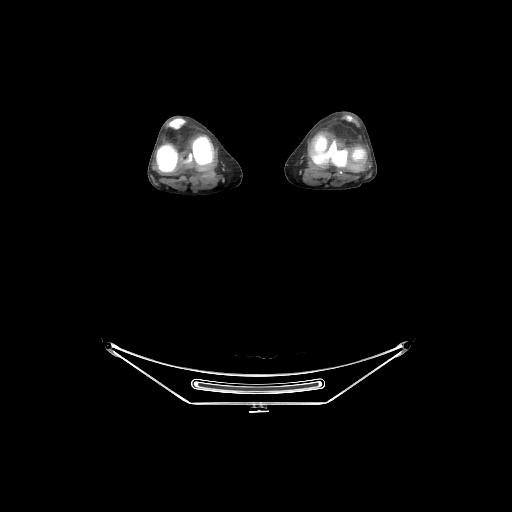

CT scan slice | 512x512
3 bone regions appear at (309, 131, 366, 171), (156, 136, 215, 173), (168, 118, 184, 128).